Slice 90/155, 240x240 px, Brain
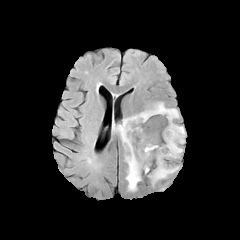
FLAIR magnetic resonance.
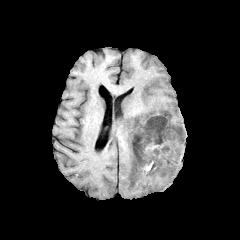
T1-weighted MR image.
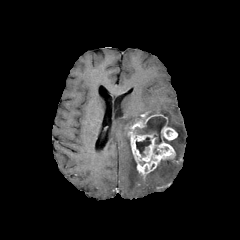
Post-contrast T1-weighted MRI.
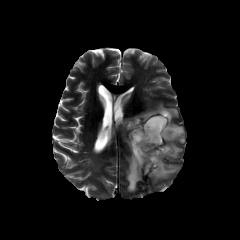
T2-weighted magnetic resonance of the same slice.
3 non-enhancing tumor core regions appear at (133, 116, 173, 145), (136, 137, 152, 157), (134, 114, 151, 123). 2 enhancing tumor regions are located at (161, 126, 177, 140), (128, 114, 174, 173). 2 edema regions are located at (116, 103, 185, 191), (150, 160, 179, 182).